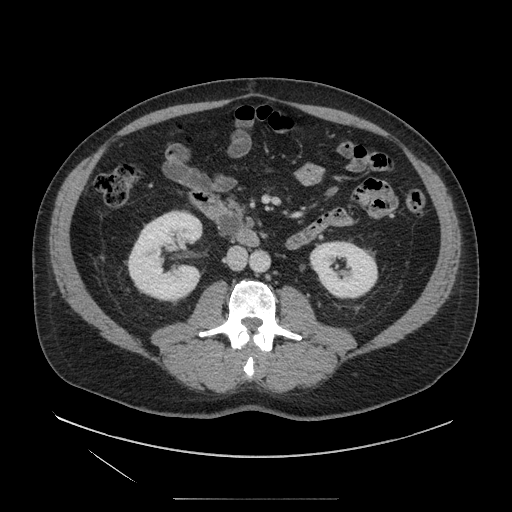
Abdomen; CT

The pancreatic tumor is located at [218,213,241,237]. The pancreas is at [208,204,244,243].